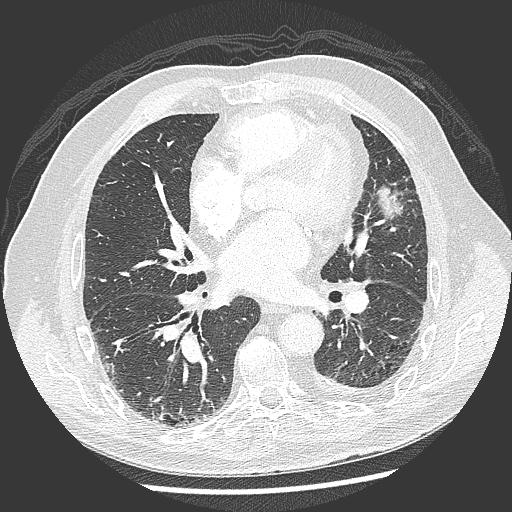
Computed tomography, 512x512
Lung tumor — left=378, top=184, right=403, bottom=217.